Image size 512x512, Image width 374 mm, Computed tomography

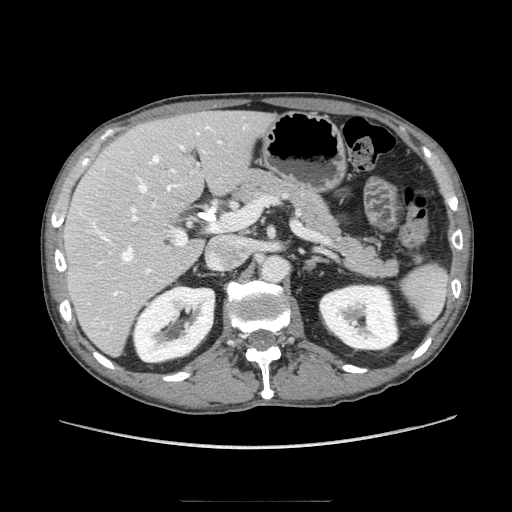

Annotated regions:
• pancreas: <bbox>237, 169, 397, 276</bbox>